FLAIR MR image.
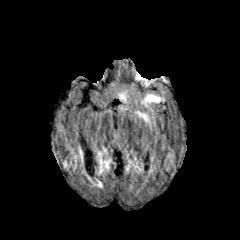
T1-weighted MR image.
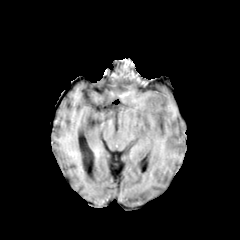
Post-contrast T1-weighted MR image.
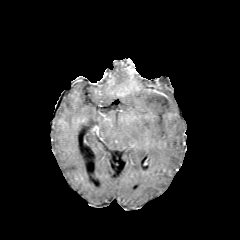
T2-weighted MR.
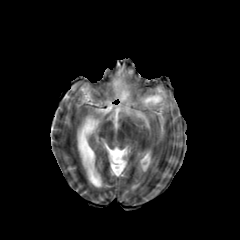
Head | Image size 240x240
Edema: [137,111,148,121], [141,94,160,106].